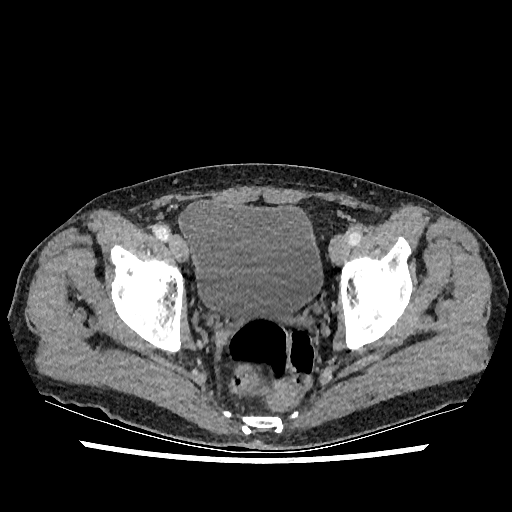
Computed tomography, 512x512 px
urinary_bladder:
  - box=[180, 200, 323, 333]